Computed tomography | Slice 122 of 171

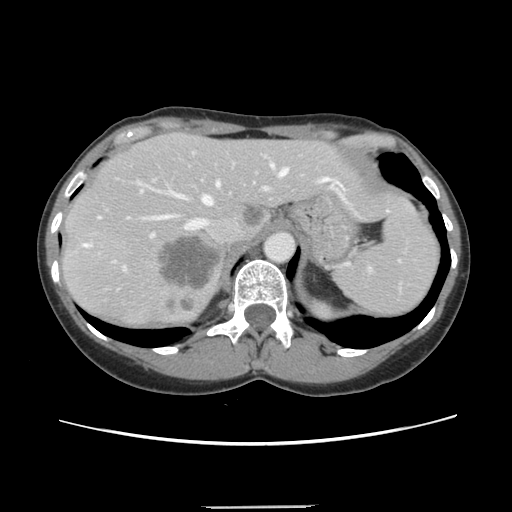 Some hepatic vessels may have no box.
The largest 15 hepatic vessel regions (of 16) are bounded by (184,219,207,229), (140,187,142,191), (320,177,329,180), (150,233,153,236), (264,187,267,189), (168,190,184,197), (83,244,91,246), (201,195,212,204), (136,181,138,182), (216,181,219,185), (123,267,125,270), (98,217,100,218), (278,168,287,176), (152,216,166,218), (270,163,273,167). 2 liver tumor regions appear at (241,205,264,226), (159,236,220,289).